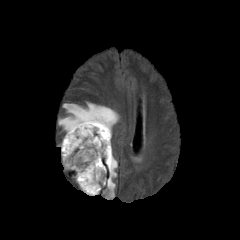
FLAIR MR.
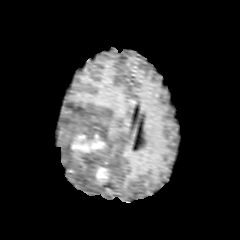
Same slice, T1-weighted magnetic resonance.
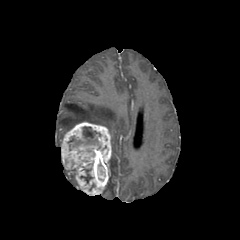
Same slice, post-contrast T1-weighted MR.
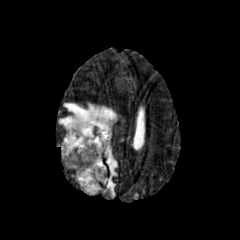
T2-weighted magnetic resonance of the same slice.
Brain
Findings:
• edema: 107:155:117:197, 58:102:118:132
• enhancing tumor: 60:121:112:195
• non-enhancing tumor core: 81:170:91:182, 70:127:98:149